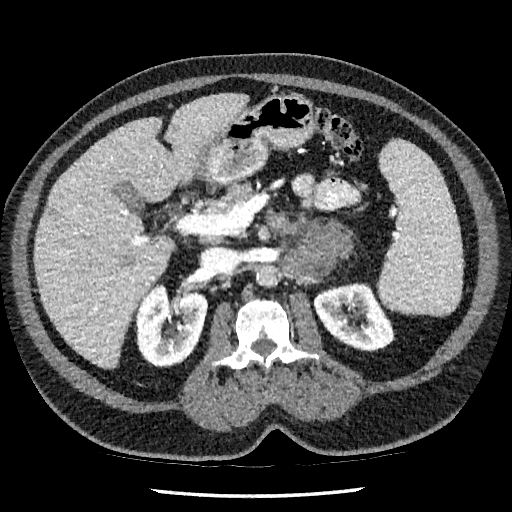
CT scan slice.
Liver: bounding box x1=35 y1=94 x2=247 y2=366.
Kidney: bounding box x1=314 y1=284 x2=392 y2=349, x1=137 y1=286 x2=207 y2=365.
Hepatic lesion: bounding box x1=122 y1=258 x2=134 y2=267.